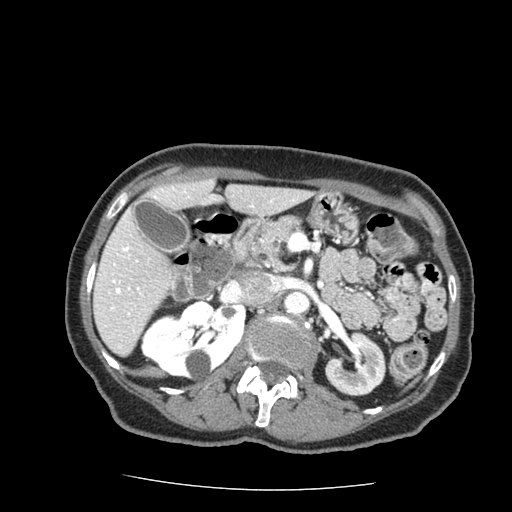
CT slice. - pancreas: rect(241, 215, 302, 267)